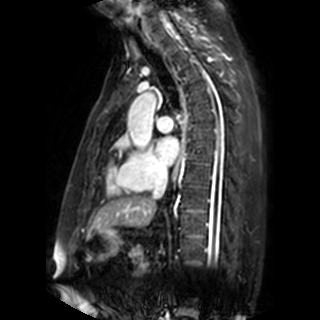 320x320, Cardiac, Magnetic resonance

{
  "left_atrium": [
    "(x1=155, y1=137, x2=178, y2=165)"
  ]
}